CT | Slice 157/455
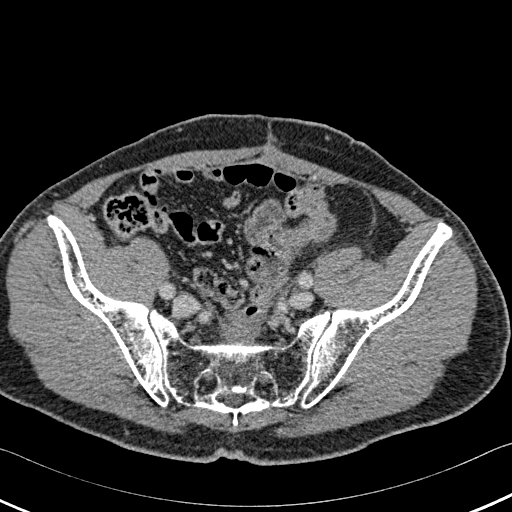
bone:
  - (left=48, top=215, right=451, bottom=425)